Brain.
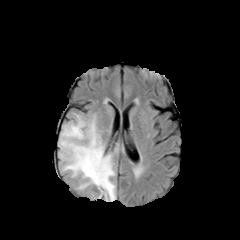
FLAIR MR image.
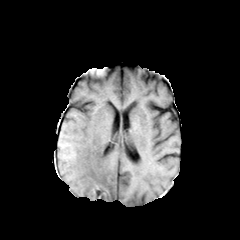
Same slice, T1-weighted MRI.
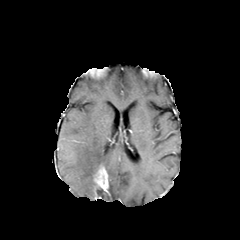
Post-contrast T1-weighted magnetic resonance.
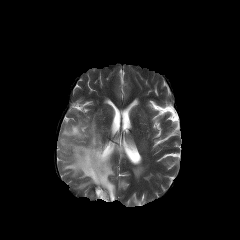
Same slice, T2-weighted MR image.
Enhancing tumor: left=94, top=166, right=109, bottom=194.
Non-enhancing tumor core: left=96, top=183, right=110, bottom=195.
Edema: left=58, top=115, right=116, bottom=201.